CT image. Slice 333 of 588. 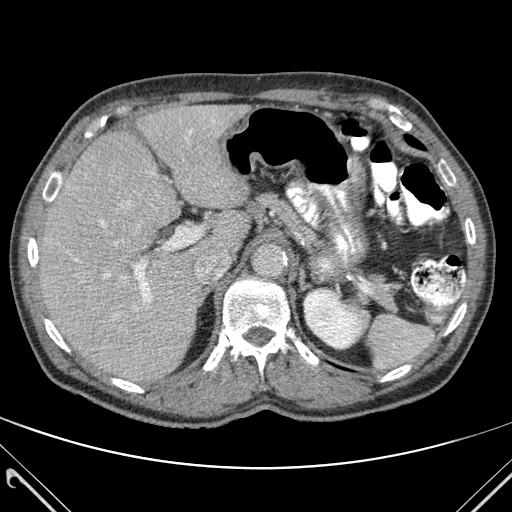

Lung at (x1=405, y1=135, x2=422, y2=148).
Bone at (x1=439, y1=160, x2=455, y2=185), (x1=45, y1=319, x2=68, y2=351), (x1=113, y1=379, x2=143, y2=392), (x1=28, y1=237, x2=37, y2=265), (x1=465, y1=219, x2=475, y2=243), (x1=43, y1=171, x2=60, y2=203), (x1=446, y1=304, x2=466, y2=334), (x1=381, y1=365, x2=410, y2=381), (x1=295, y1=340, x2=318, y2=364), (x1=204, y1=280, x2=294, y2=371).
Kidney at (x1=304, y1=290, x2=363, y2=348).
Liver at (x1=200, y1=211, x2=248, y2=250), (x1=40, y1=105, x2=250, y2=383).